320x320 px, Field of view 400 mm wide, 1.37 mm slice spacing, MR 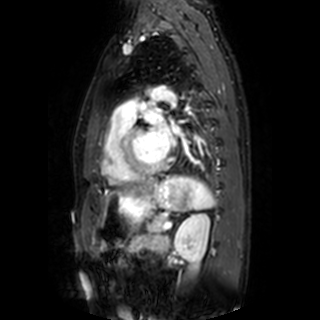 Annotated regions:
- left atrium: <bbox>172, 125, 182, 135</bbox>, <bbox>144, 108, 170, 158</bbox>